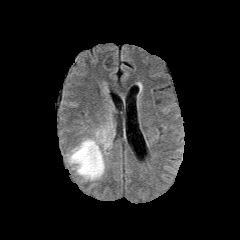
FLAIR magnetic resonance.
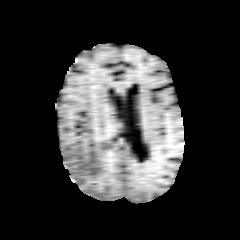
T1-weighted MR image of the same slice.
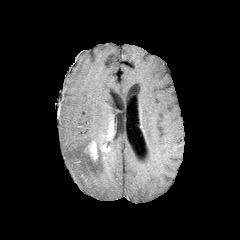
Post-contrast T1-weighted MRI of the same slice.
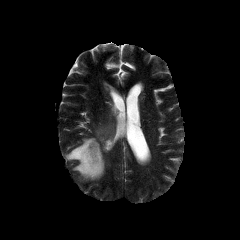
T2-weighted MR.
{
  "non-enhancing_tumor_core": [
    "(84,146,96,160)"
  ],
  "enhancing_tumor": [
    "(102,143,109,151)",
    "(88,141,97,158)"
  ],
  "edema": [
    "(66,123,112,180)"
  ]
}